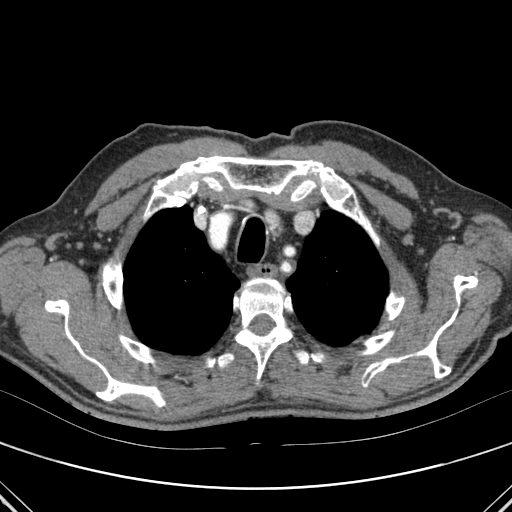

CT. Thorax.
Lung: (left=286, top=210, right=388, bottom=346), (left=123, top=206, right=239, bottom=354).
Bone: (left=311, top=353, right=324, bottom=362), (left=146, top=156, right=378, bottom=244), (left=296, top=351, right=309, bottom=363), (left=218, top=354, right=233, bottom=367), (left=417, top=309, right=457, bottom=378), (left=362, top=331, right=394, bottom=354), (left=386, top=293, right=404, bottom=320), (left=365, top=356, right=406, bottom=379), (left=102, top=261, right=122, bottom=309), (left=206, top=358, right=215, bottom=367), (left=119, top=335, right=154, bottom=362), (left=234, top=278, right=292, bottom=380), (left=45, top=299, right=165, bottom=406), (left=291, top=179, right=315, bottom=201), (left=453, top=275, right=477, bottom=303).